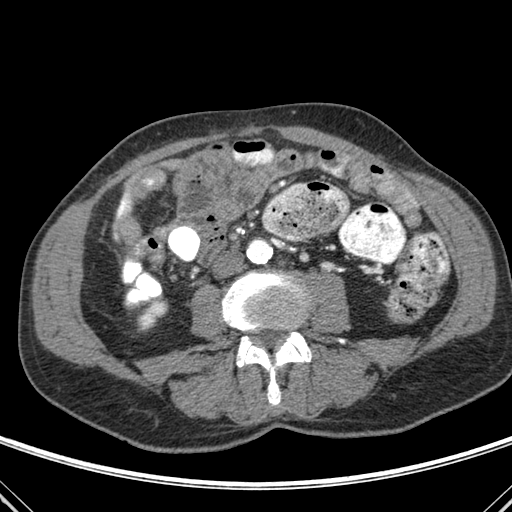

CT scan slice | Abdomen
• kidney: (left=141, top=304, right=164, bottom=325)
• bone: (left=222, top=270, right=311, bottom=404)